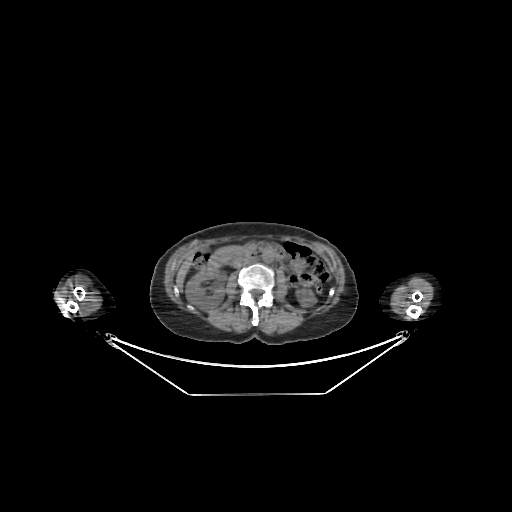

Computed tomography
liver: 176:255:193:286 | kidney: 295:284:317:309, 185:269:227:310